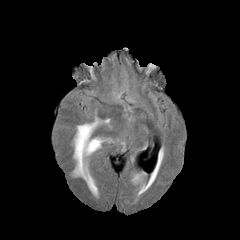
FLAIR magnetic resonance.
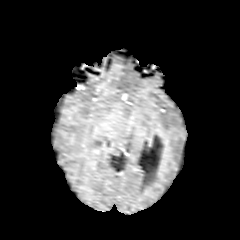
T1-weighted MRI of the same slice.
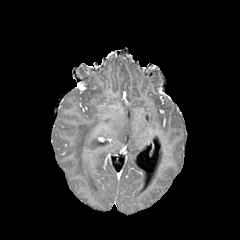
Post-contrast T1-weighted MR image.
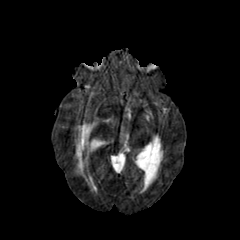
T2-weighted MRI.
edema: bbox(74, 118, 102, 194)